CT.

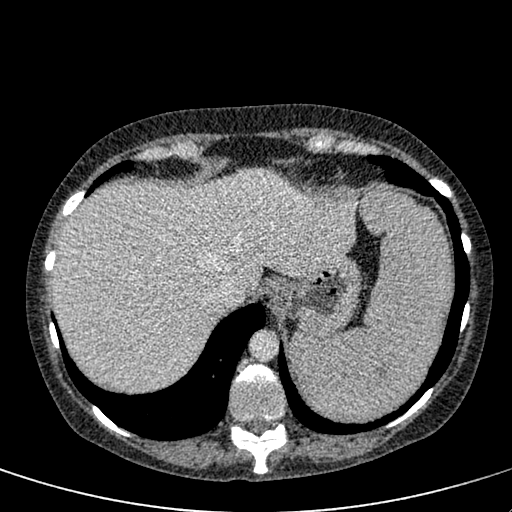 Segmented structures:
* liver: left=56, top=170, right=360, bottom=391